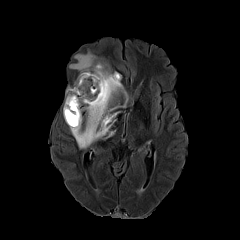
FLAIR magnetic resonance.
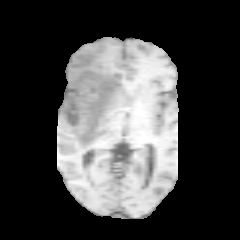
Same slice, T1-weighted magnetic resonance.
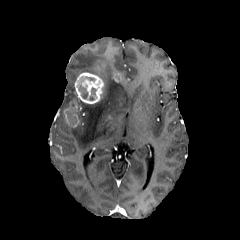
Same slice, post-contrast T1-weighted MR image.
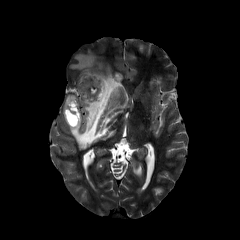
Same slice, T2-weighted MR.
Brain | 240x240 px
<segmentation>
  <non-enhancing_tumor_core>77, 76, 87, 99</non-enhancing_tumor_core>
  <edema>65, 52, 128, 149</edema>
  <enhancing_tumor>114, 73, 121, 81; 75, 72, 105, 103; 64, 100, 80, 126</enhancing_tumor>
</segmentation>